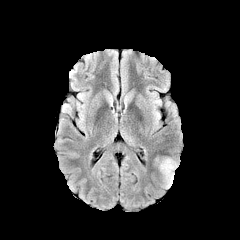
FLAIR MR.
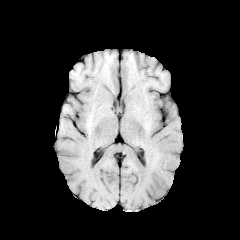
T1-weighted MR.
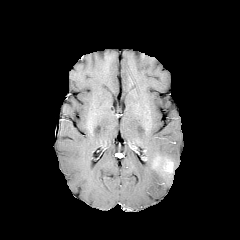
Post-contrast T1-weighted magnetic resonance of the same slice.
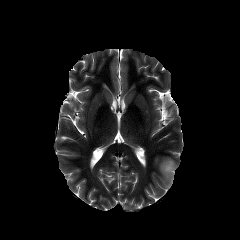
T2-weighted MRI.
240x240 px | Brain
The enhancing tumor is bounded by bbox=[165, 162, 173, 173]. The edema is bounded by bbox=[159, 158, 176, 187].